CT 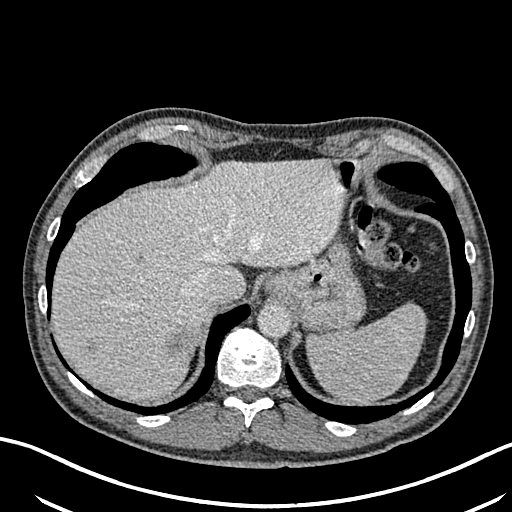
Hepatic lesion: [x1=87, y1=343, x2=95, y2=351], [x1=165, y1=330, x2=191, y2=357].
Liver: [x1=52, y1=158, x2=340, y2=399].